Slice 72/155; Head
FLAIR MR image.
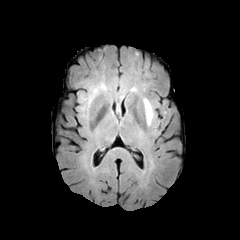
T1-weighted MRI.
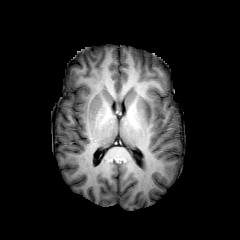
Post-contrast T1-weighted MR image.
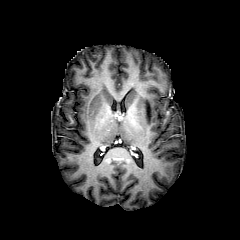
T2-weighted magnetic resonance.
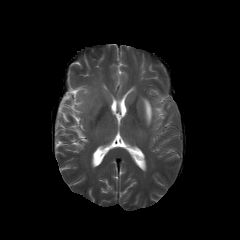
Findings:
* edema: (x1=143, y1=98, x2=158, y2=126)